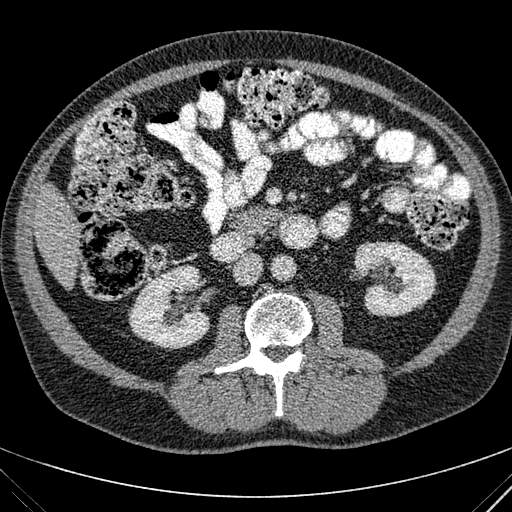

Abdomen, CT image, 512x512
The liver lies within [35, 183, 79, 287]. 2 kidney regions appear at [129, 265, 209, 348], [355, 242, 435, 315].